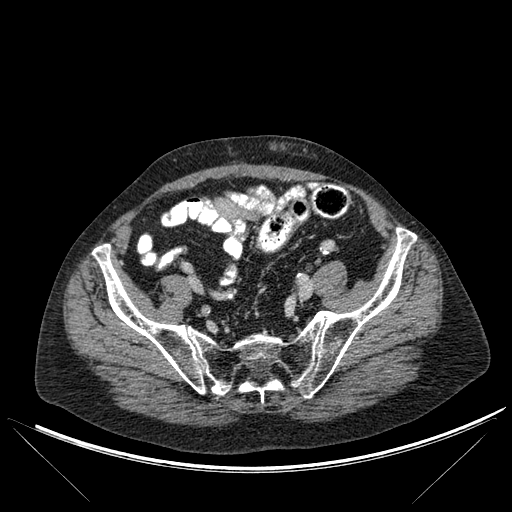

512x512. CT.
Bone: region(92, 228, 416, 397); region(239, 378, 282, 401).